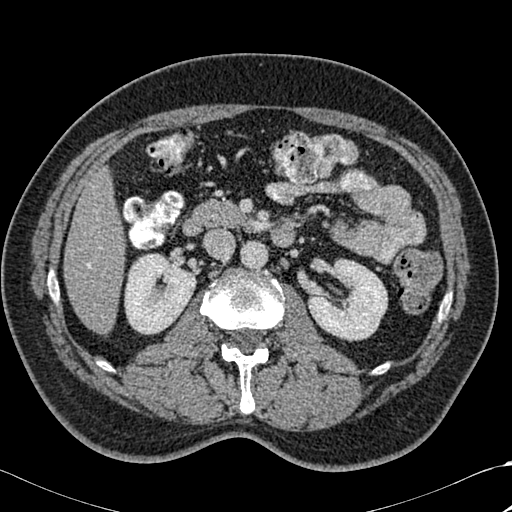
CT scan slice
Annotated regions:
- kidney: bbox=[125, 254, 195, 333]; bbox=[309, 260, 387, 339]
- bone: bbox=[222, 343, 268, 413]; bbox=[48, 277, 58, 301]; bbox=[99, 361, 112, 370]; bbox=[200, 272, 283, 331]
- liver: bbox=[65, 173, 124, 332]